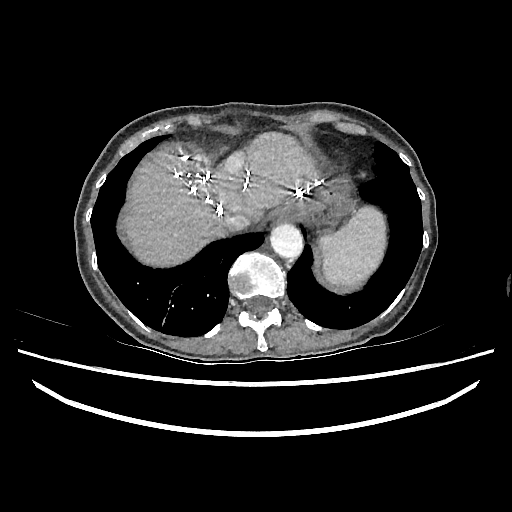
Abdomen. CT scan slice.

The liver appears at [x1=125, y1=135, x2=315, y2=265].